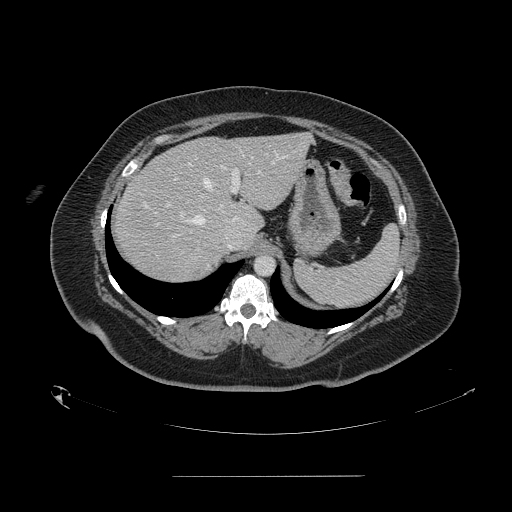 CT scan slice. Spleen: (294, 225, 399, 307).